Field of view 500x500 mm | 512x512 px | CT 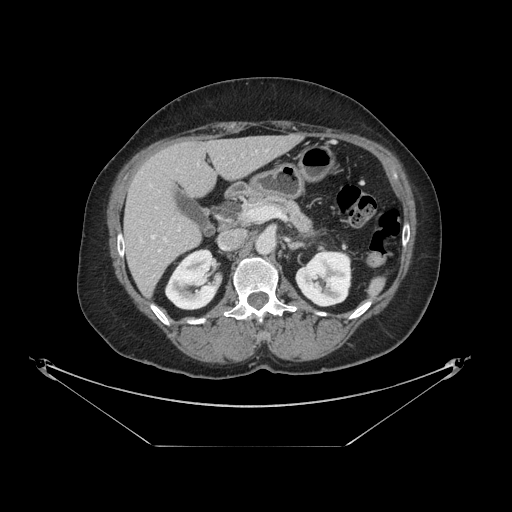
{"pancreas": ["region(250, 195, 313, 236)"]}